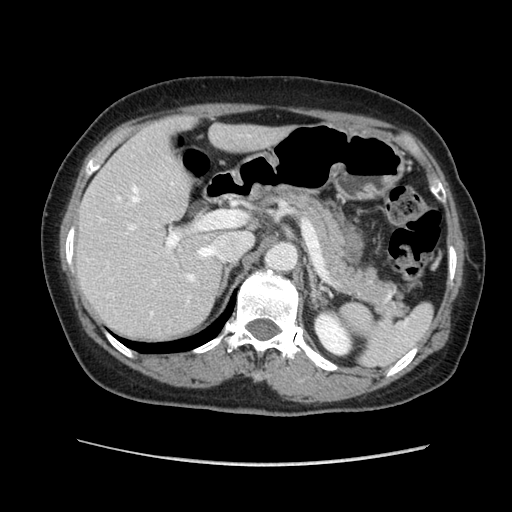 CT | Abdomen

The pancreas lies within rect(256, 186, 410, 322).